Slice 63/260, CT, Liver, Image size 512x512

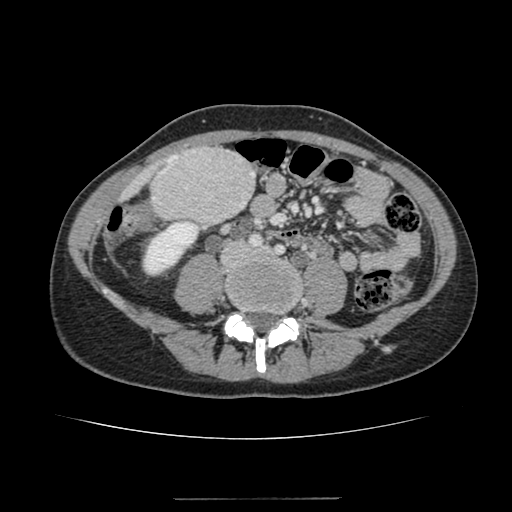
kidney:
  - bbox(145, 222, 197, 272)
focal_liver_lesion:
  - bbox(150, 146, 256, 224)
liver:
  - bbox(118, 164, 157, 202)